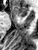

MR image, Image size 38x50, Hippocampus
Segmented structures:
* anterior hippocampus: [12,6,27,16]